CT | Abdomen | Image width 493 mm 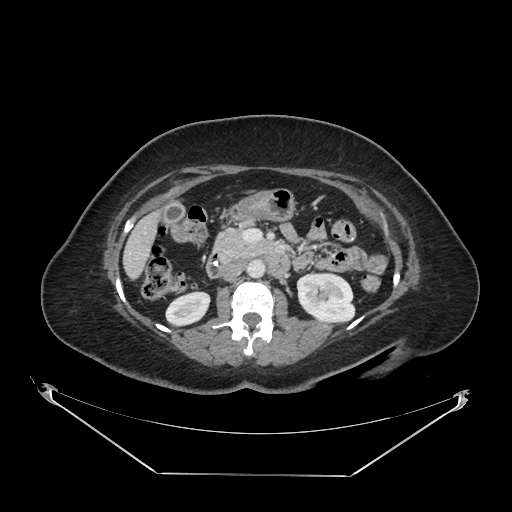
The pancreas appears at left=215, top=227, right=271, bottom=259.